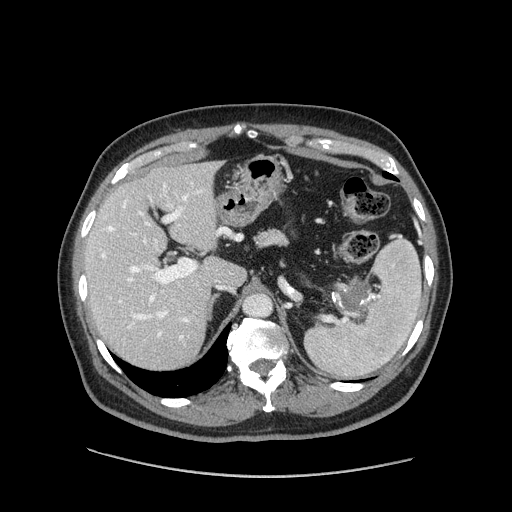

Computed tomography
{
  "pancreas": [
    "left=338, top=279, right=370, bottom=320",
    "left=255, top=227, right=285, bottom=245"
  ],
  "pancreatic_tumor": [
    "left=341, top=281, right=368, bottom=308"
  ]
}